Image width 240 mm | 240x240
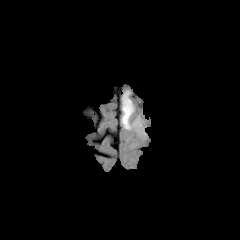
FLAIR magnetic resonance.
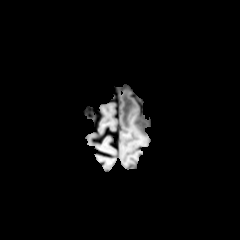
T1-weighted MRI.
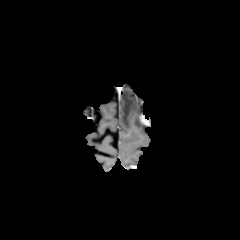
Post-contrast T1-weighted MR.
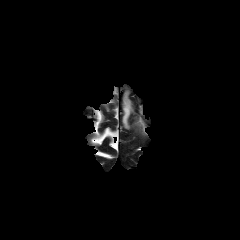
T2-weighted MR.
The edema appears at {"x1": 122, "y1": 91, "x2": 134, "y2": 130}.